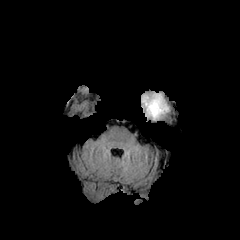
FLAIR MR image.
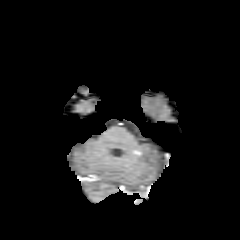
T1-weighted MRI of the same slice.
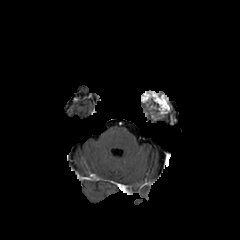
Same slice, post-contrast T1-weighted MR.
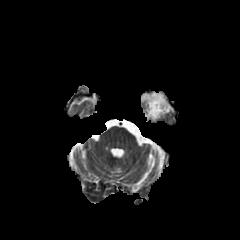
Same slice, T2-weighted MRI.
Head
Enhancing tumor — 141,94,170,117.
Non-enhancing tumor core — 145,98,161,116.